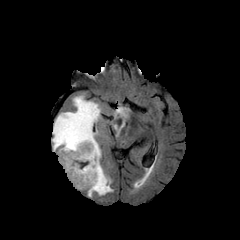
FLAIR MR image.
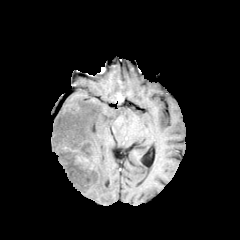
T1-weighted MR image of the same slice.
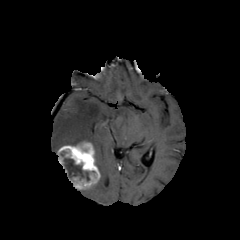
Post-contrast T1-weighted MR of the same slice.
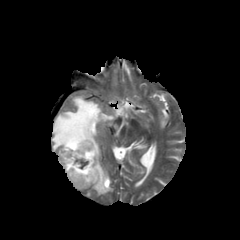
T2-weighted MR of the same slice.
Brain
The enhancing tumor appears at (57,141,101,190). The edema appears at (52,95,128,196). The non-enhancing tumor core is located at (64,158,83,177).